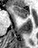 MR image | Hippocampus
anterior_hippocampus:
  - x1=9 y1=5 x2=28 y2=18